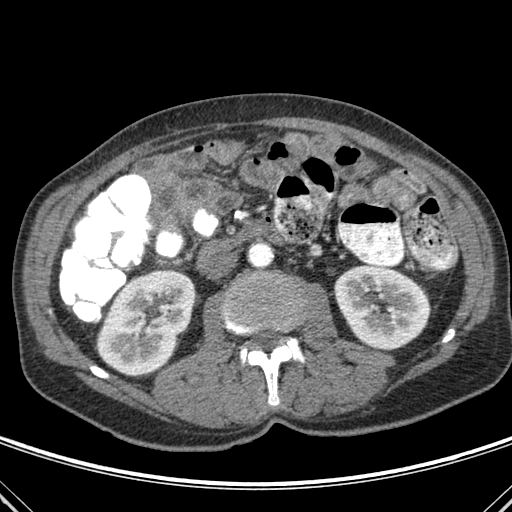

CT image. Abdomen. bone:
  - <bbox>235, 211, 244, 219</bbox>
  - <bbox>223, 272, 301, 334</bbox>
  - <bbox>442, 329, 454, 342</bbox>
  - <bbox>90, 366, 108, 378</bbox>
  - <bbox>240, 338, 304, 405</bbox>
kidney:
  - <bbox>335, 265, 429, 348</bbox>
  - <bbox>98, 274, 194, 374</bbox>